FLAIR MR.
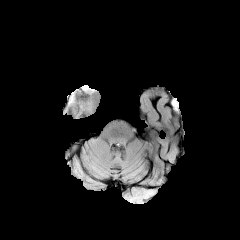
T1-weighted MR image.
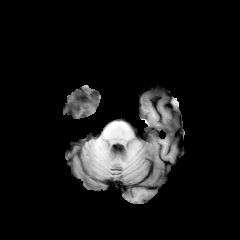
Post-contrast T1-weighted magnetic resonance.
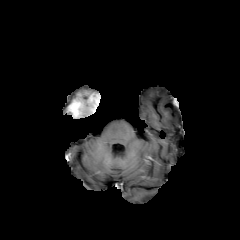
T2-weighted MR image.
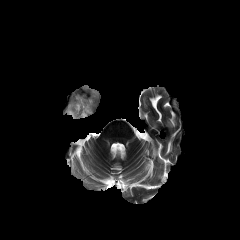
Image size 240x240. Brain.
Segmented structures:
• enhancing tumor: <box>68,94,97,115</box>
• non-enhancing tumor core: <box>72,92,94,102</box>